FLAIR magnetic resonance.
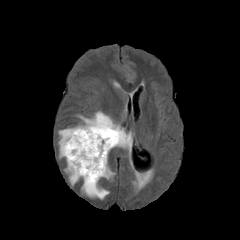
T1-weighted magnetic resonance.
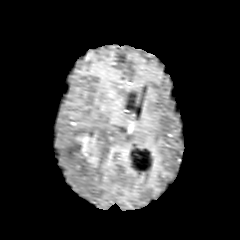
Post-contrast T1-weighted MR.
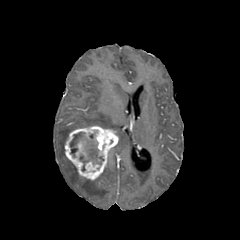
T2-weighted MR image.
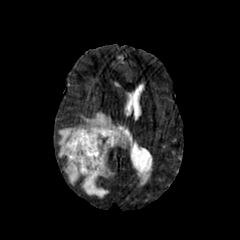
Head | 240x240 px
Non-enhancing tumor core at bbox(70, 134, 80, 153).
Enhancing tumor at bbox(64, 124, 119, 181).
Edema at bbox(79, 112, 132, 148); bbox(58, 126, 75, 157); bbox(65, 161, 78, 185); bbox(102, 166, 114, 179); bbox(81, 178, 109, 199).